Field of view 387 mm wide, 0.80 mm slice spacing, Slice index 457, CT slice
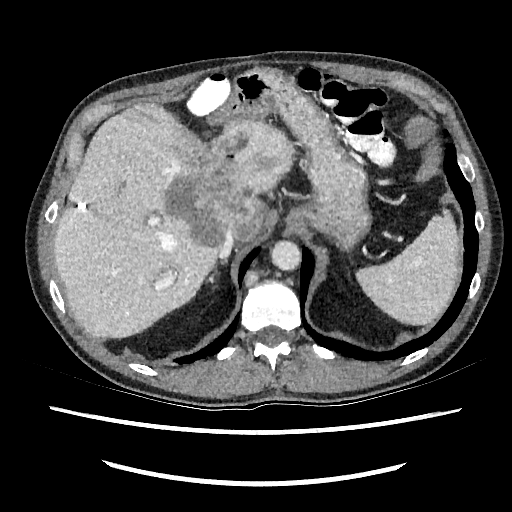

Focal liver lesion: bounding box rect(164, 151, 263, 246).
Liver: bounding box rect(53, 103, 294, 338).